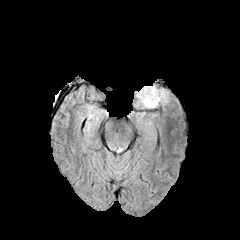
FLAIR MR.
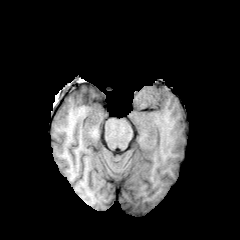
T1-weighted MRI of the same slice.
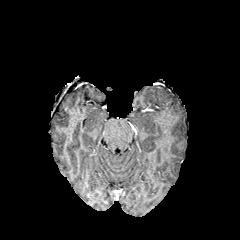
Same slice, post-contrast T1-weighted MR.
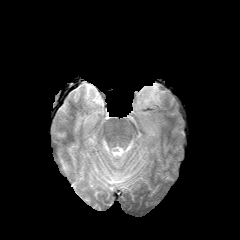
T2-weighted magnetic resonance.
Edema at box=[137, 86, 161, 107].